Image size 512x512, CT image, Slice 108/141

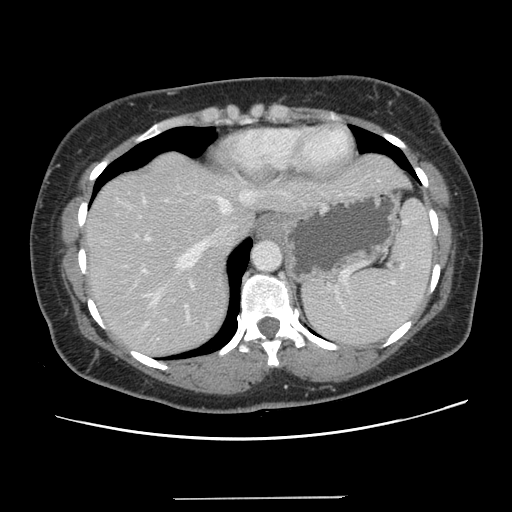

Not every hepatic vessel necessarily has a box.
Annotated regions:
• hepatic vessel: (x1=216, y1=198, x2=229, y2=212), (x1=145, y1=237, x2=149, y2=239), (x1=190, y1=282, x2=192, y2=286), (x1=185, y1=305, x2=187, y2=306), (x1=248, y1=199, x2=249, y2=200), (x1=149, y1=302, x2=154, y2=305), (x1=146, y1=294, x2=154, y2=295), (x1=143, y1=268, x2=146, y2=272), (x1=241, y1=192, x2=247, y2=199), (x1=165, y1=200, x2=167, y2=201), (x1=144, y1=322, x2=147, y2=327), (x1=178, y1=241, x2=208, y2=267)